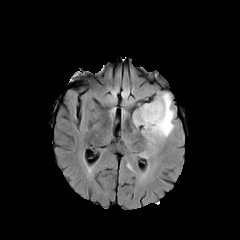
FLAIR MRI.
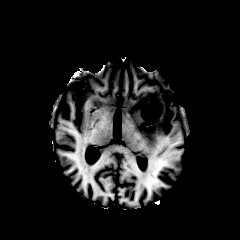
T1-weighted MR of the same slice.
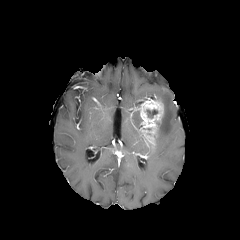
Post-contrast T1-weighted MR of the same slice.
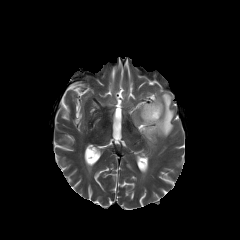
T2-weighted MR of the same slice.
240x240 px.
2 edema regions are located at rect(154, 92, 174, 138); rect(133, 111, 141, 128). The enhancing tumor lies within rect(139, 96, 163, 140). The non-enhancing tumor core is at rect(147, 110, 157, 117).